Abdomen | CT slice | 512x512
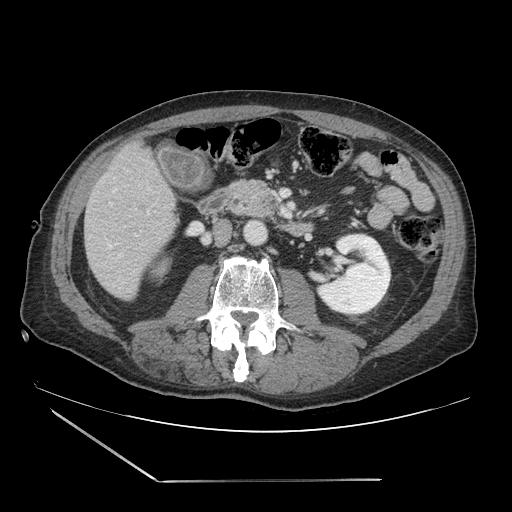

Pancreas — x1=230 y1=180 x2=274 y2=217.